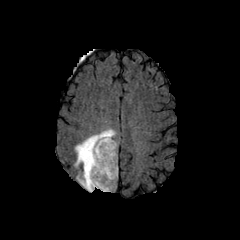
FLAIR MR.
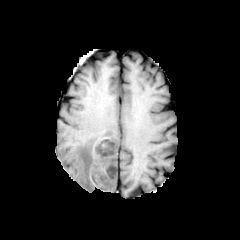
T1-weighted MR image.
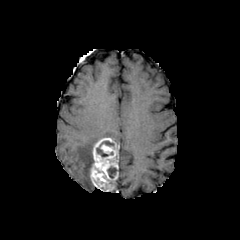
Post-contrast T1-weighted MR.
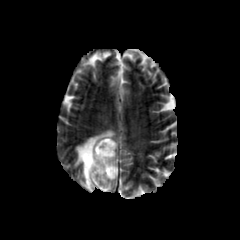
Same slice, T2-weighted MR image.
Head
edema:
  - <bbox>74, 129, 115, 192</bbox>
non-enhancing_tumor_core:
  - <bbox>108, 167, 116, 177</bbox>
enhancing_tumor:
  - <bbox>90, 137, 117, 191</bbox>